CT scan slice; 512x512 px

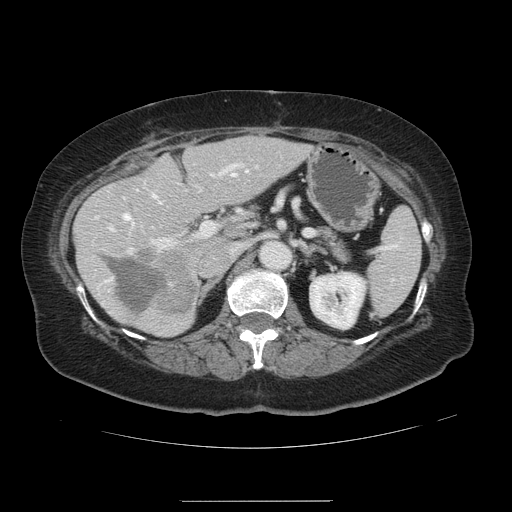

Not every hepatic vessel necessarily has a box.
13 hepatic vessel regions appear at box=[127, 248, 132, 253]; box=[123, 214, 132, 223]; box=[210, 173, 213, 175]; box=[151, 237, 173, 247]; box=[152, 193, 156, 198]; box=[216, 163, 238, 175]; box=[108, 225, 113, 230]; box=[194, 184, 200, 190]; box=[196, 217, 217, 237]; box=[95, 216, 96, 217]; box=[158, 200, 160, 202]; box=[236, 209, 238, 210]; box=[245, 168, 247, 171]. The liver tumor lies within box=[108, 250, 194, 313].